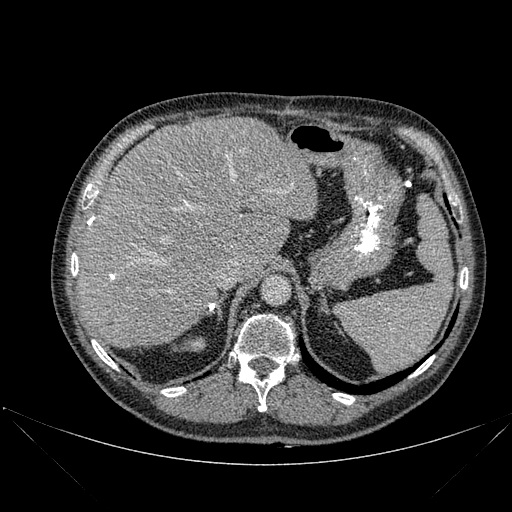

Abdomen, CT, Image size 512x512
Segmented structures:
* liver: 77,117,317,348
* bone: 71,253,78,275; 460,271,467,288; 230,315,298,411; 161,387,185,396; 332,393,354,404; 84,184,98,198; 411,355,434,376; 92,340,116,368
* lung: 299,338,417,394; 446,313,456,335